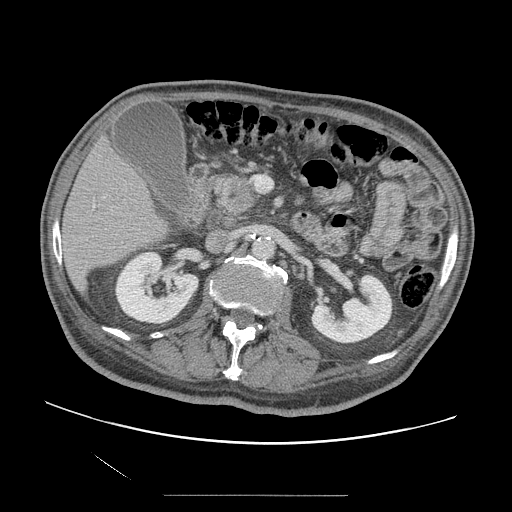
Image size 512x512, Computed tomography
The pancreas is bounded by [215, 174, 256, 219]. The pancreatic tumor is bounded by [230, 181, 252, 206].